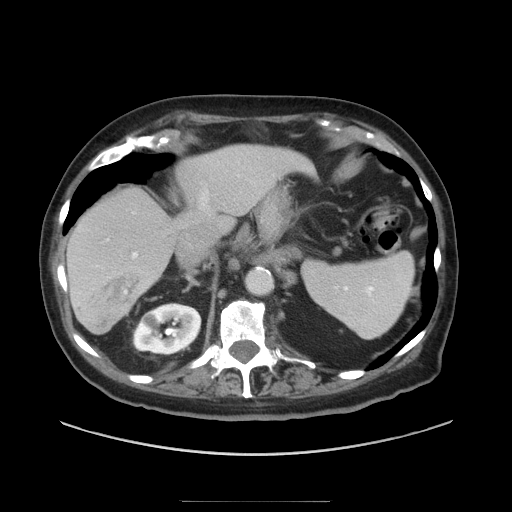

Liver, CT image
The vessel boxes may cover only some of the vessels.
{
  "liver_tumor": [
    "box(105, 275, 141, 304)"
  ],
  "hepatic_vessel": [
    "box(132, 252, 137, 257)",
    "box(106, 239, 108, 240)",
    "box(200, 188, 208, 208)"
  ]
}